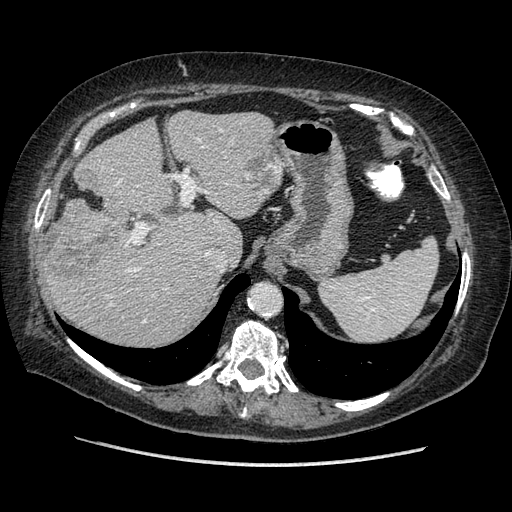
Abdomen | CT image
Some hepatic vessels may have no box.
The liver tumor lies within box=[48, 199, 119, 274]. 2 hepatic vessel regions are bounded by box=[126, 222, 148, 243]; box=[171, 168, 199, 205].